Slice 55 of 90; CT scan slice
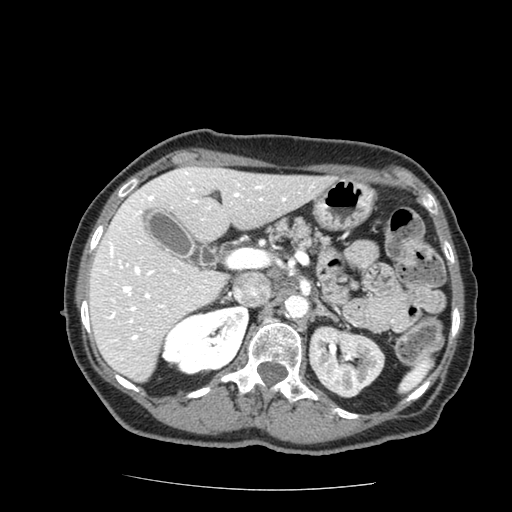
The pancreas is at <bbox>266, 215, 332, 254</bbox>.